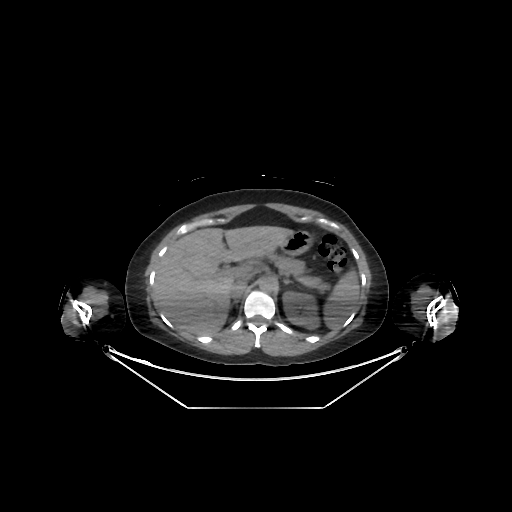 Abdomen, CT image
liver: 150, 226, 292, 339 | kidney: 282, 290, 319, 330